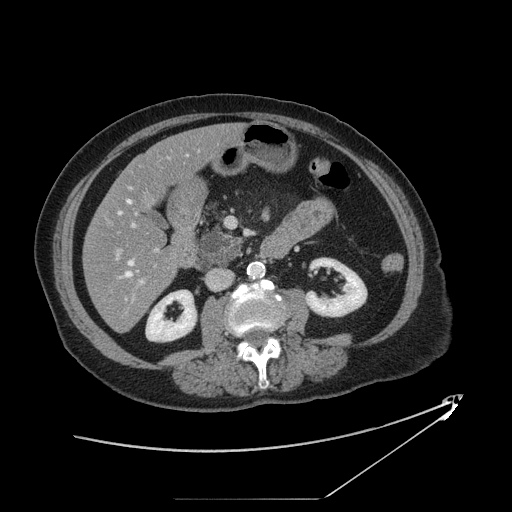 CT image

pancreatic_tumor:
  - [195, 232, 235, 270]
pancreas:
  - [202, 229, 244, 262]